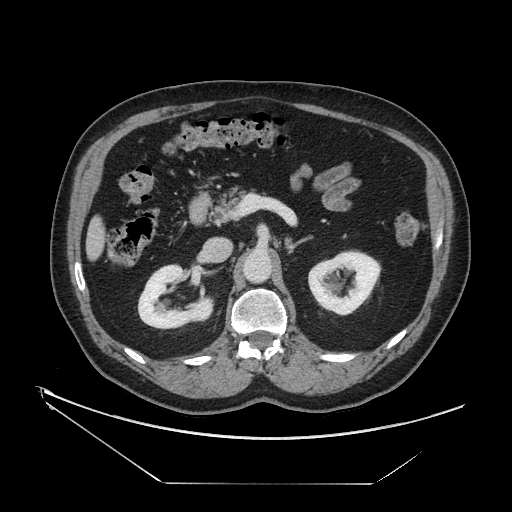
CT; Image size 512x512
pancreas:
  - bbox(209, 186, 247, 223)